FLAIR magnetic resonance.
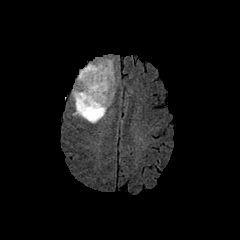
T1-weighted MRI.
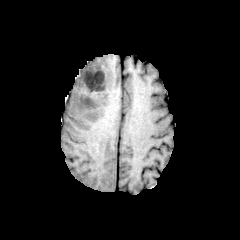
Post-contrast T1-weighted MR image.
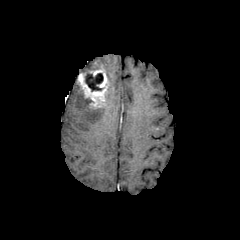
T2-weighted magnetic resonance.
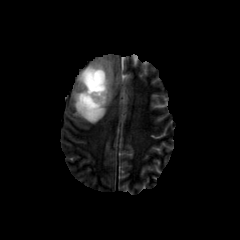
Head.
The enhancing tumor is at region(77, 62, 108, 108). The edema lies within region(71, 60, 113, 123). 2 non-enhancing tumor core regions appear at region(80, 95, 91, 106); region(85, 73, 103, 90).